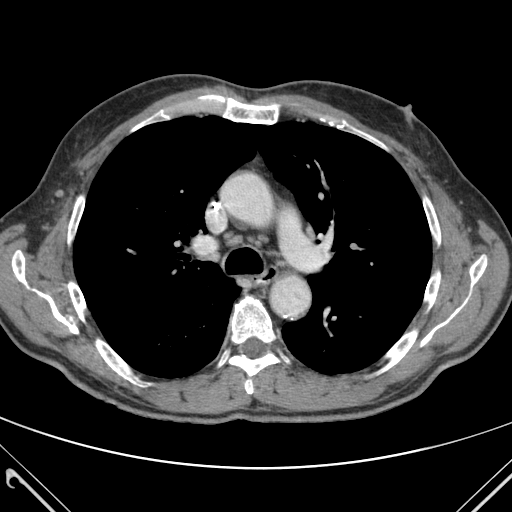 512x512 px, Chest, CT scan slice

{"partial": true, "lung": ["(left=73, top=116, right=431, bottom=377)"], "bone": {"n_total": 16, "boxes": ["(left=12, top=250, right=30, bottom=288)", "(left=199, top=95, right=283, bottom=124)", "(left=424, top=272, right=440, bottom=307)", "(left=358, top=131, right=384, bottom=146)", "(left=232, top=296, right=274, bottom=343)", "(left=382, top=331, right=416, bottom=371)", "(left=68, top=282, right=85, bottom=320)", "(left=423, top=198, right=440, bottom=243)", "(left=96, top=340, right=136, bottom=383)", "(left=470, top=256, right=486, bottom=286)", "(left=219, top=353, right=279, bottom=393)", "(left=34, top=290, right=78, bottom=333)", "(left=132, top=110, right=170, bottom=130)", "(left=68, top=196, right=84, bottom=242)", "(left=420, top=300, right=466, bottom=346)"]}}